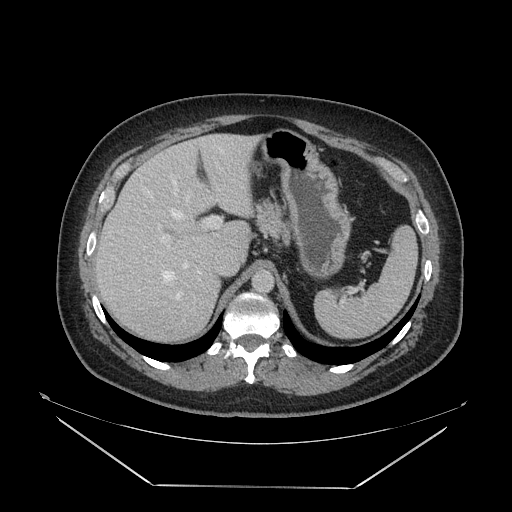

CT
The pancreas is at <bbox>255, 202, 290, 239</bbox>.